FLAIR magnetic resonance.
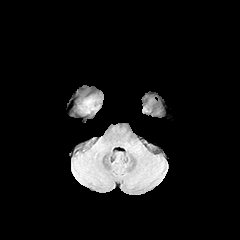
T1-weighted MR.
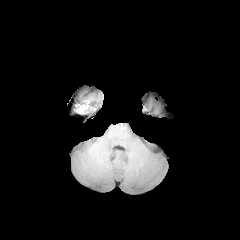
Post-contrast T1-weighted MRI.
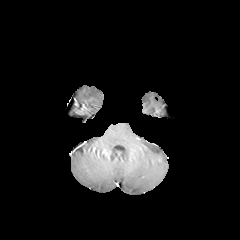
T2-weighted MR image.
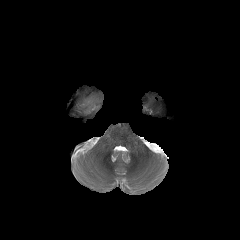
Head
Findings:
* edema: [x1=84, y1=99, x2=96, y2=109]